Slice 24/131 | Abdomen | CT image
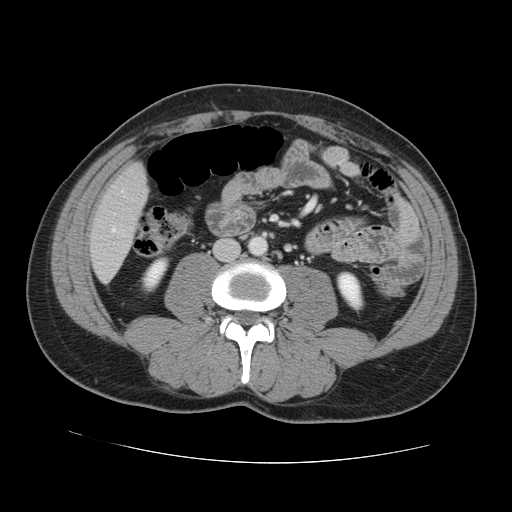 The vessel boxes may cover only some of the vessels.
Segmented structures:
• hepatic vessel: (x1=111, y1=227, x2=122, y2=235), (x1=121, y1=190, x2=122, y2=191)